Field of view 240x240 mm
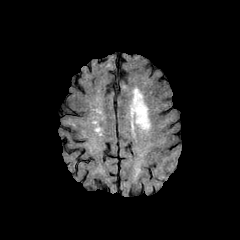
FLAIR MRI.
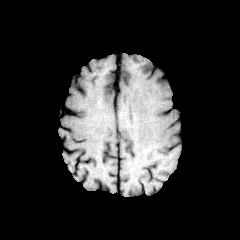
T1-weighted MRI of the same slice.
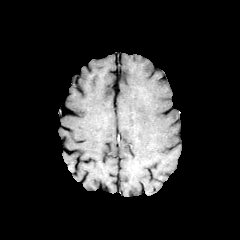
Post-contrast T1-weighted MRI.
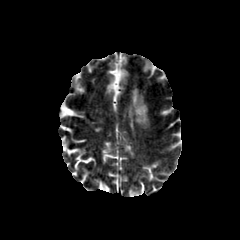
T2-weighted magnetic resonance.
The edema is bounded by <bbox>130, 88, 149, 128</bbox>.